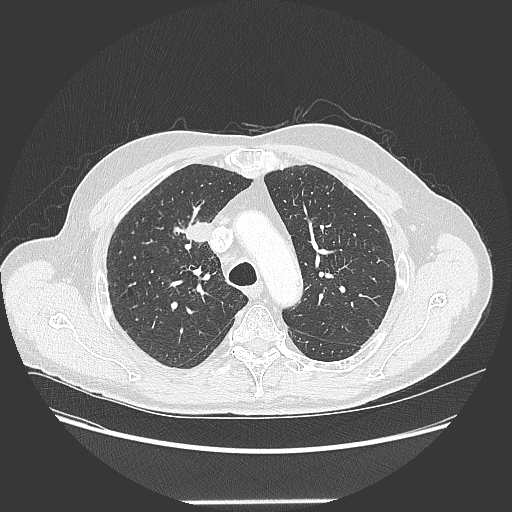
CT
The lung tumor is located at 173, 222, 210, 242.